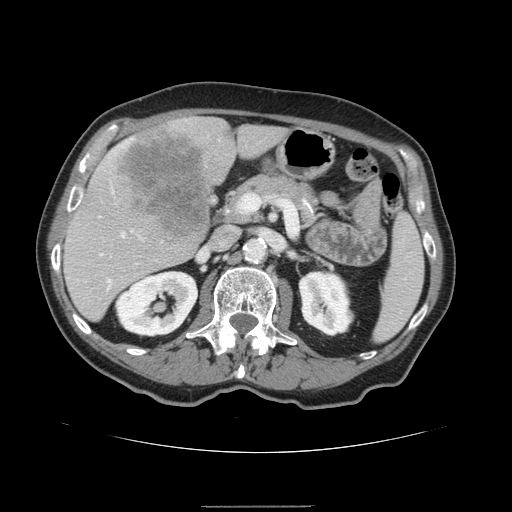

CT image
{
  "spleen": [
    "l=375, t=215, r=423, b=340"
  ]
}